CT image
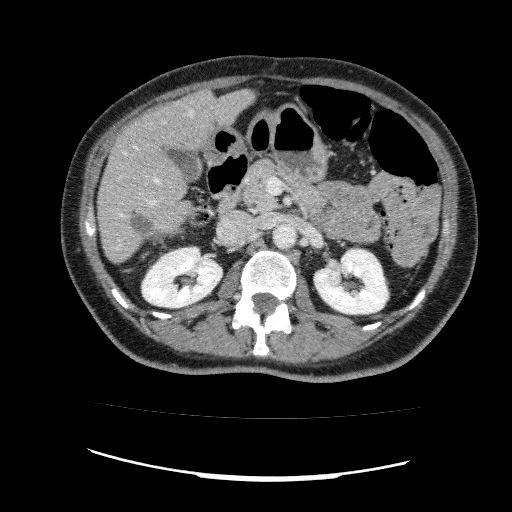
Hepatic lesion: <box>130,213,153,235</box>.
Kidney: <box>142,247,221,307</box>, <box>314,250,387,313</box>.
Liver: <box>97,89,258,262</box>.